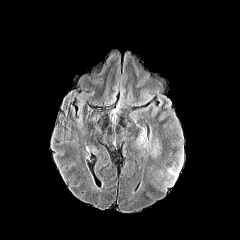
FLAIR MR image.
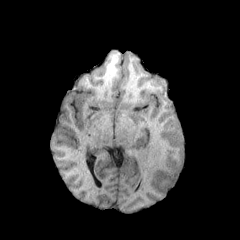
T1-weighted magnetic resonance of the same slice.
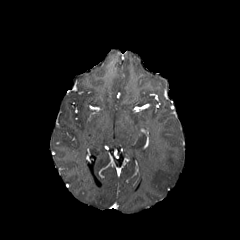
Post-contrast T1-weighted magnetic resonance.
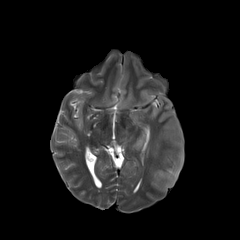
T2-weighted MRI.
Head
<segmentation>
  <edema>box(148, 141, 160, 157); box(167, 167, 177, 179)</edema>
</segmentation>